Magnetic resonance; Hippocampus 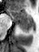 Posterior hippocampus — box=[19, 22, 32, 32].
Anterior hippocampus — box=[8, 9, 31, 21].